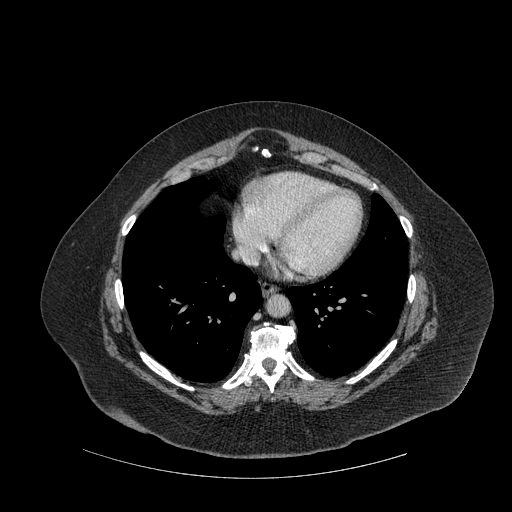
512x512 | CT image
Annotated regions:
• bone: (223,323,313,392), (122,215,135,234), (400,216,412,236), (140,352,193,390), (346,340,396,383), (407,275,415,301), (115,280,123,308)
• lung: (287,194,407,376), (122,176,261,382)